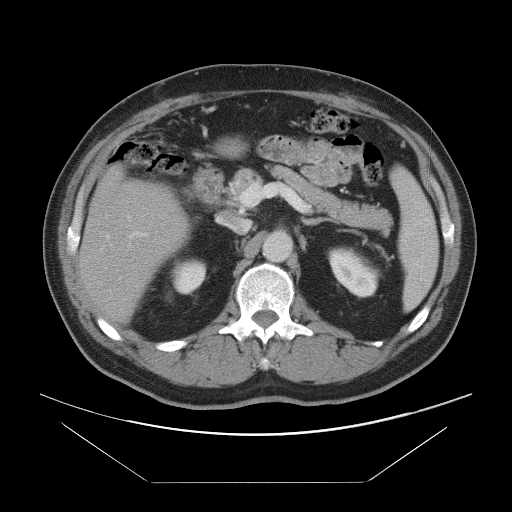

CT scan slice
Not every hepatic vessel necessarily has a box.
Hepatic vessel = x1=128, y1=218, x2=130, y2=220; x1=132, y1=232, x2=147, y2=235.